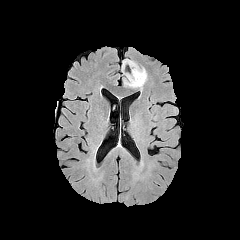
FLAIR MR.
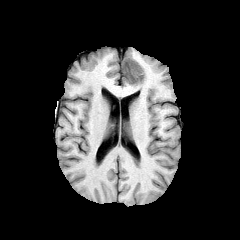
T1-weighted MR image.
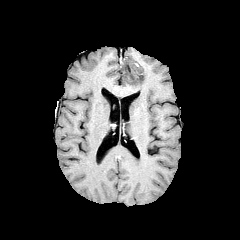
Same slice, post-contrast T1-weighted magnetic resonance.
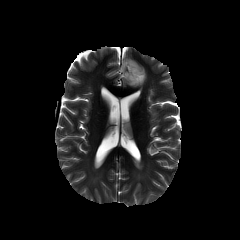
Same slice, T2-weighted MRI.
Brain
Annotated regions:
* edema: {"x1": 121, "y1": 61, "x2": 147, "y2": 91}
* non-enhancing tumor core: {"x1": 124, "y1": 60, "x2": 143, "y2": 80}